240x240 px
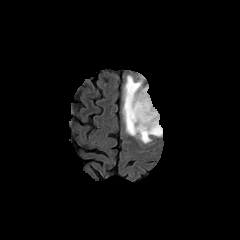
FLAIR MR image.
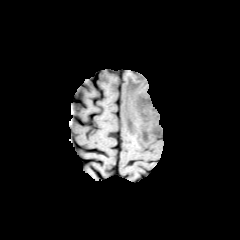
T1-weighted MR.
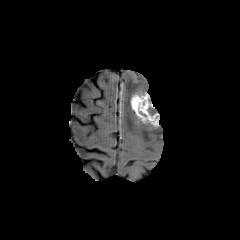
Post-contrast T1-weighted MR image of the same slice.
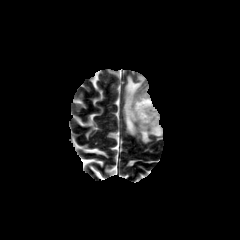
T2-weighted magnetic resonance of the same slice.
- enhancing tumor: 130, 92, 159, 130
- edema: 122, 73, 162, 144
- non-enhancing tumor core: 148, 108, 157, 115